CT image 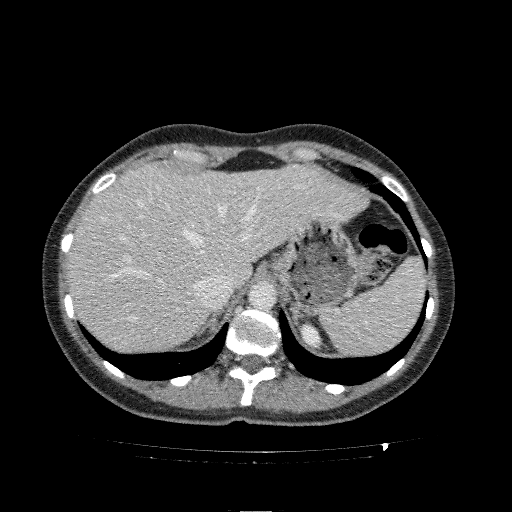

Annotated regions:
• liver: rect(68, 163, 369, 351)
• kidney: rect(302, 326, 318, 344)